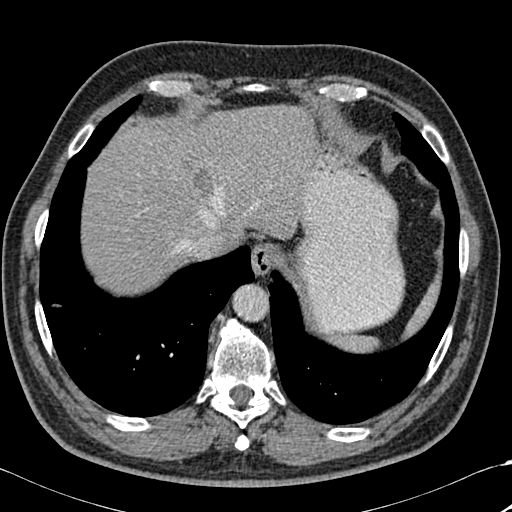
CT slice
{"lung": ["[268, 112, 459, 424]", "[39, 95, 254, 416]"], "bone": ["[345, 87, 365, 97]", "[328, 428, 369, 442]", "[35, 303, 51, 353]", "[107, 415, 149, 430]", "[235, 435, 248, 449]", "[35, 211, 47, 244]", "[422, 125, 448, 162]", "[427, 327, 451, 378]", "[150, 81, 182, 94]", "[459, 231, 468, 272]", "[197, 319, 284, 427]", "[68, 125, 92, 155]"], "liver_lesion": ["[182, 159, 193, 168]", "[192, 169, 213, 196]"], "liver": ["[83, 106, 309, 292]", "[218, 218, 244, 252]"]}